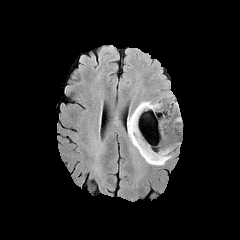
FLAIR MRI.
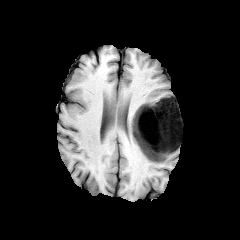
T1-weighted magnetic resonance.
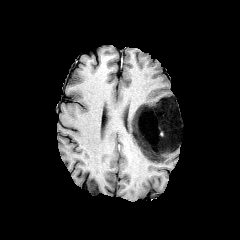
Post-contrast T1-weighted MR image.
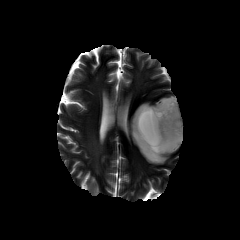
T2-weighted MR image.
240x240.
Annotated regions:
- non-enhancing tumor core: <bbox>134, 99, 179, 160</bbox>
- edema: <bbox>127, 100, 173, 165</bbox>, <bbox>156, 96, 180, 132</bbox>